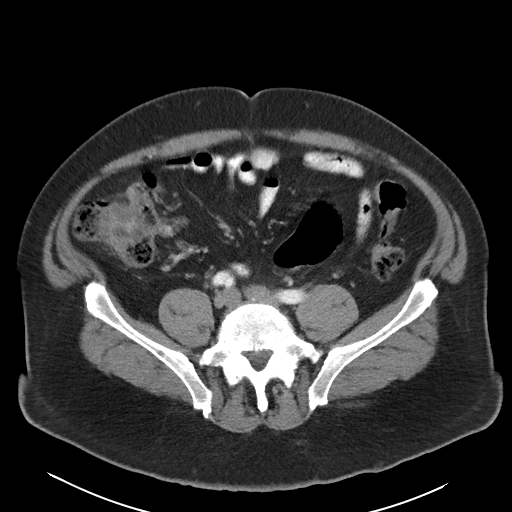

Computed tomography; Image size 512x512
The colon tumor lies within bbox(100, 190, 151, 258).